Brain.
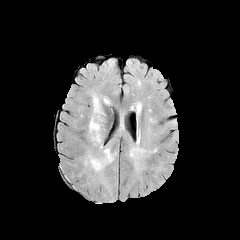
FLAIR MR image.
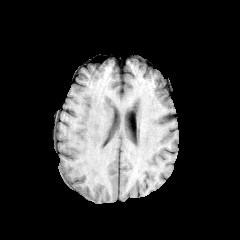
T1-weighted MR.
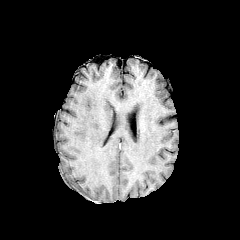
Same slice, post-contrast T1-weighted MR.
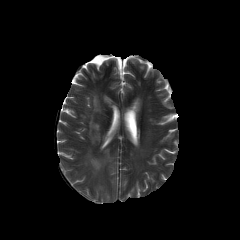
T2-weighted MR of the same slice.
4 edema regions are located at box(92, 159, 100, 169); box(103, 148, 112, 160); box(89, 117, 101, 143); box(92, 94, 101, 113).